Computed tomography. Pelvis.
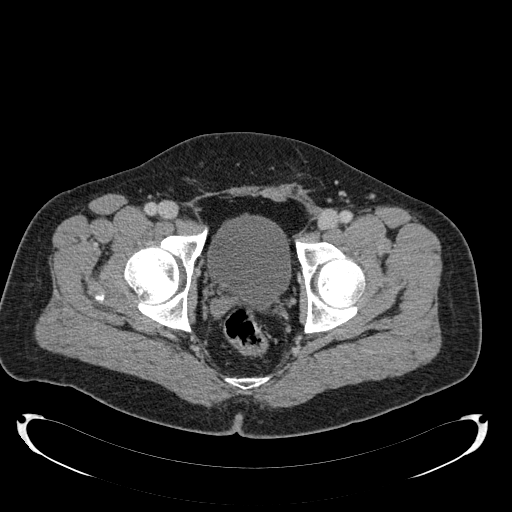 The urinary bladder lies within 207 214 291 311.